34x51 px, Field of view 34 mm wide, 1.00 mm slice spacing, MR, Medial temporal lobe, Slice 15 of 32

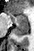 Annotated regions:
- posterior hippocampus: (13,25,29,38)
- anterior hippocampus: (11,13,28,24)